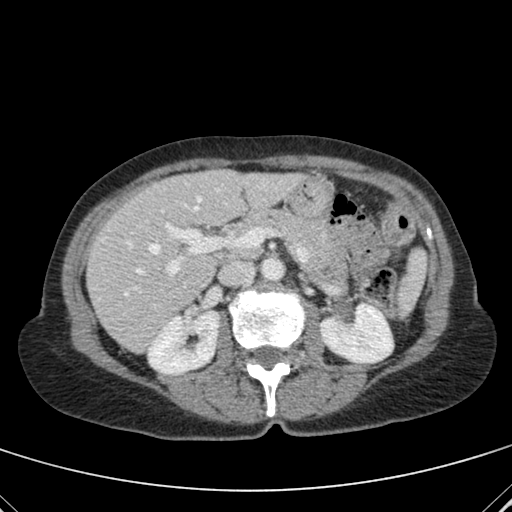

CT scan slice, Liver
2 kidney regions are bounded by <box>148,314,218,373</box>, <box>320,306,391,362</box>. The liver is bounded by <box>87,170,299,351</box>.